Slice index 122, CT, Abdomen
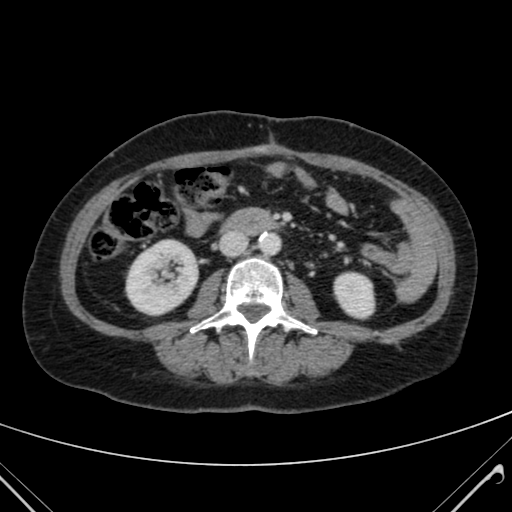 2 kidney regions appear at (335, 274, 373, 316), (127, 241, 196, 313).